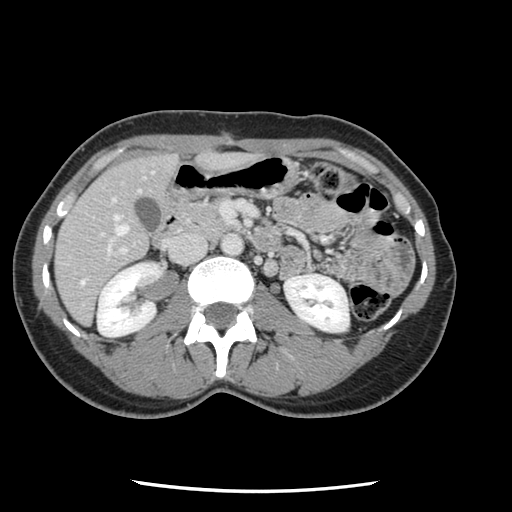
CT slice. Abdomen. 512x512 px. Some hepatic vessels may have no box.
6 hepatic vessel regions are located at [x1=120, y1=248, x2=125, y2=252], [x1=81, y1=279, x2=84, y2=283], [x1=114, y1=225, x2=127, y2=236], [x1=108, y1=245, x2=109, y2=251], [x1=114, y1=215, x2=119, y2=219], [x1=112, y1=198, x2=114, y2=201].